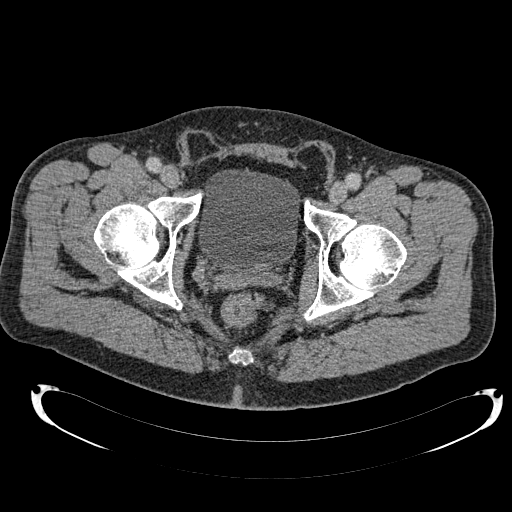 Pelvis, CT slice
<segmentation>
  <urinary_bladder><box>198,169,300,273</box></urinary_bladder>
</segmentation>